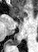
MRI; Hippocampus

posterior hippocampus: x1=9 y1=37 x2=21 y2=45